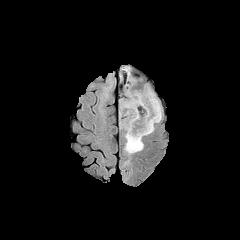
FLAIR MRI.
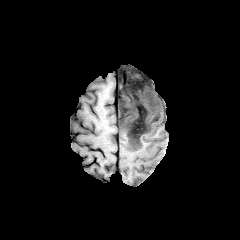
Same slice, T1-weighted magnetic resonance.
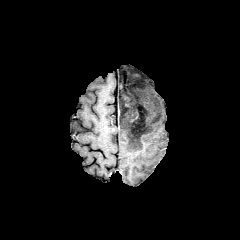
Same slice, post-contrast T1-weighted MR image.
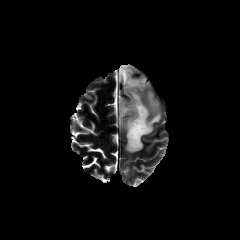
Same slice, T2-weighted magnetic resonance.
Head
non-enhancing tumor core: l=126, t=72, r=140, b=91; l=120, t=97, r=156, b=149 | edema: l=119, t=67, r=162, b=151